Abdomen; Field of view 328x328 mm; Computed tomography; Slice 294 of 751 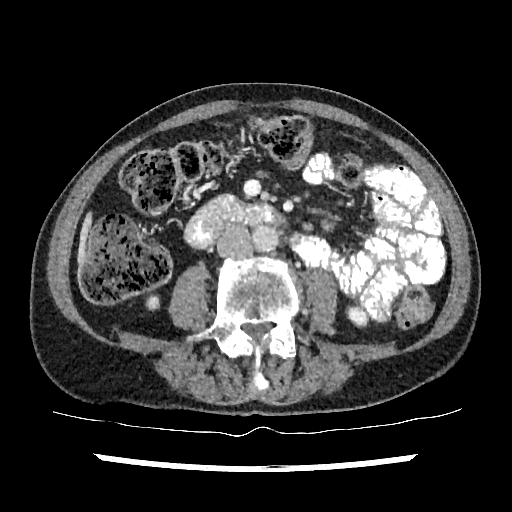
<segmentation>
  <liver>79,245,83,260; 81,216,91,243</liver>
  <kidney>351,310,359,319</kidney>
</segmentation>